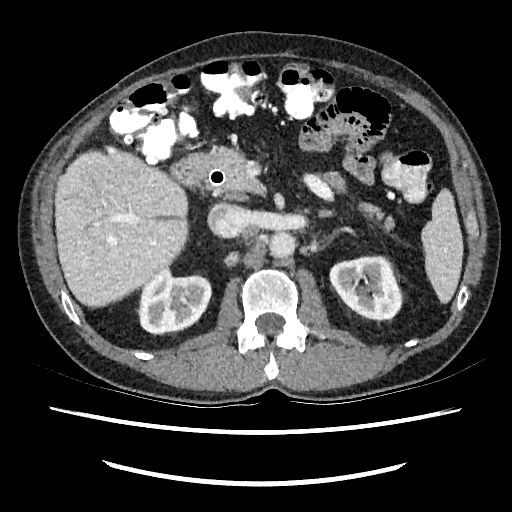 CT | Liver
2 kidney regions appear at box(140, 270, 210, 333); box(330, 257, 400, 319). The liver is at box(55, 146, 187, 305).